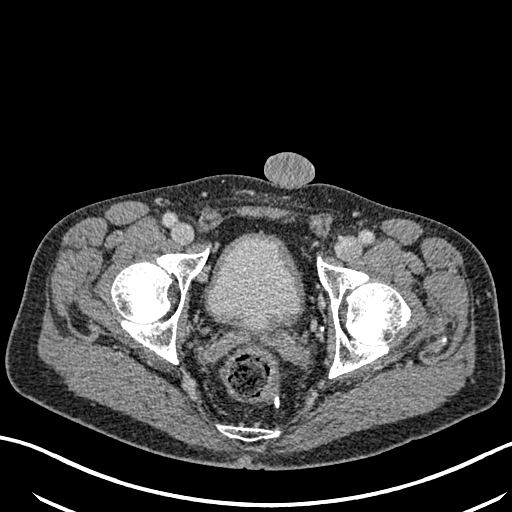
CT image
Urinary bladder = left=208, top=234, right=299, bottom=332.